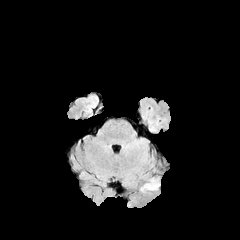
FLAIR MR.
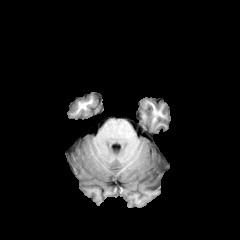
T1-weighted MRI of the same slice.
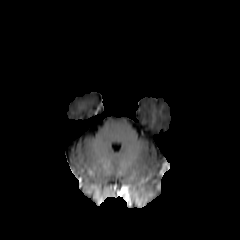
Post-contrast T1-weighted MR of the same slice.
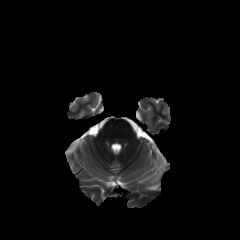
Same slice, T2-weighted magnetic resonance.
Head
edema:
  - 145, 175, 160, 190